Slice 48/61. Abdomen. CT image.

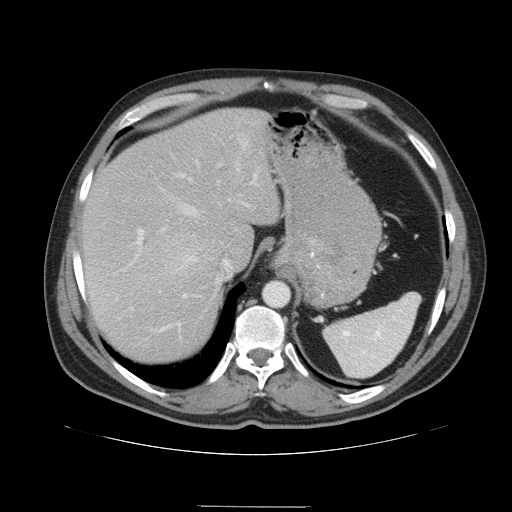 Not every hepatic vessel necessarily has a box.
Principal 15 of 16 hepatic vessel regions — bbox(222, 259, 231, 277); bbox(218, 181, 219, 183); bbox(152, 323, 181, 334); bbox(240, 202, 249, 206); bbox(182, 205, 197, 215); bbox(182, 295, 186, 298); bbox(179, 256, 196, 269); bbox(188, 178, 192, 182); bbox(216, 276, 222, 283); bbox(161, 227, 166, 231); bbox(236, 163, 240, 172); bbox(176, 173, 184, 177); bbox(251, 171, 257, 185); bbox(127, 229, 143, 267); bbox(130, 307, 132, 309).